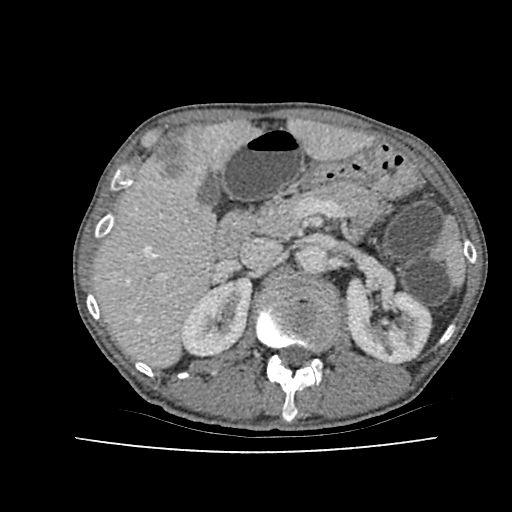 CT scan slice; 512x512
hepatic lesion: x1=155, y1=138, x2=188, y2=175 | kidney: x1=348, y1=281, x2=430, y2=362; x1=182, y1=279, x2=250, y2=355 | liver: x1=290, y1=121, x2=368, y2=156; x1=96, y1=122, x2=256, y2=363